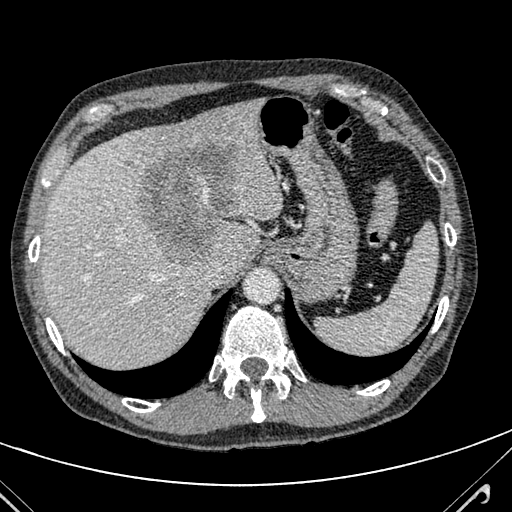 CT scan slice
{"hepatic_lesion": ["124,160,132,166", "136,137,240,265"], "liver": ["42,97,282,368"]}